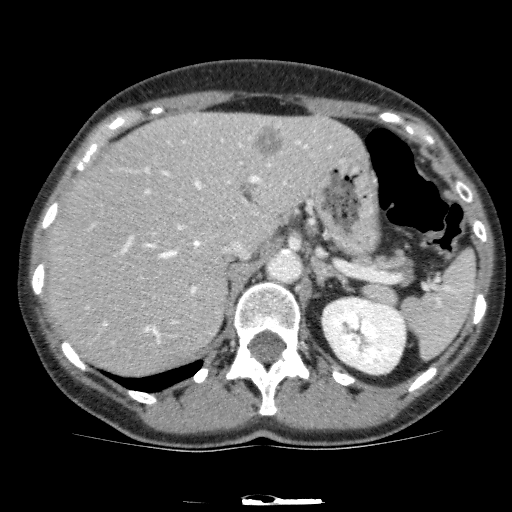 Image size 512x512. CT scan slice. {
  "liver": [
    "box(45, 112, 368, 371)"
  ],
  "kidney": [
    "box(322, 298, 405, 373)"
  ],
  "focal_liver_lesion": [
    "box(251, 123, 285, 158)",
    "box(191, 239, 204, 250)"
  ]
}